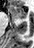

Magnetic resonance, Medial temporal lobe
The anterior hippocampus is bounded by region(10, 5, 26, 19).